Field of view 240 mm wide, 1.00 mm slice spacing; Head; Slice 107 of 155
FLAIR magnetic resonance.
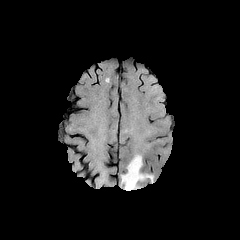
T1-weighted MRI.
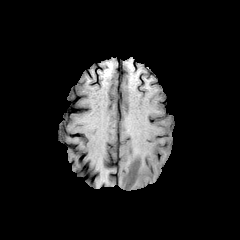
Post-contrast T1-weighted MR.
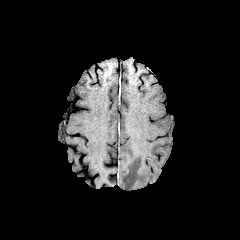
T2-weighted MR image.
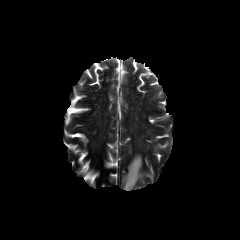
The edema lies within {"x1": 122, "y1": 155, "x2": 152, "y2": 190}.